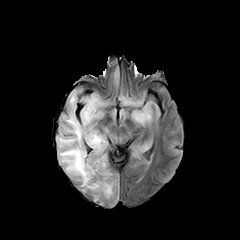
FLAIR MRI.
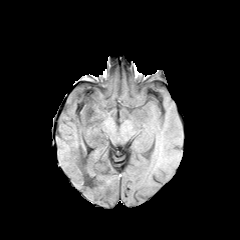
T1-weighted MR.
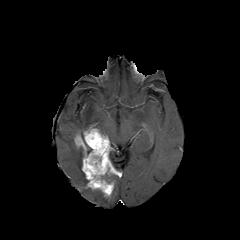
Post-contrast T1-weighted MRI.
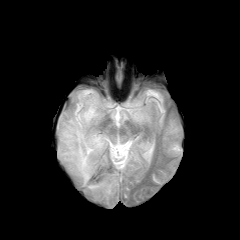
T2-weighted MR.
Non-enhancing tumor core — (x1=108, y1=157, x2=118, y2=172), (x1=93, y1=173, x2=119, y2=184), (x1=82, y1=172, x2=88, y2=188).
Enhancing tumor — (x1=75, y1=128, x2=113, y2=195).
Edema — (x1=82, y1=188, x2=103, y2=201), (x1=56, y1=91, x2=108, y2=184), (x1=122, y1=97, x2=151, y2=124), (x1=133, y1=143, x2=149, y2=154).